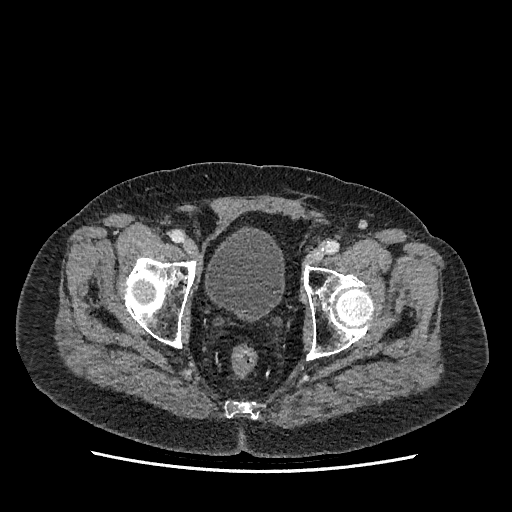

Pelvis | CT
Urinary bladder = box(205, 230, 284, 321).